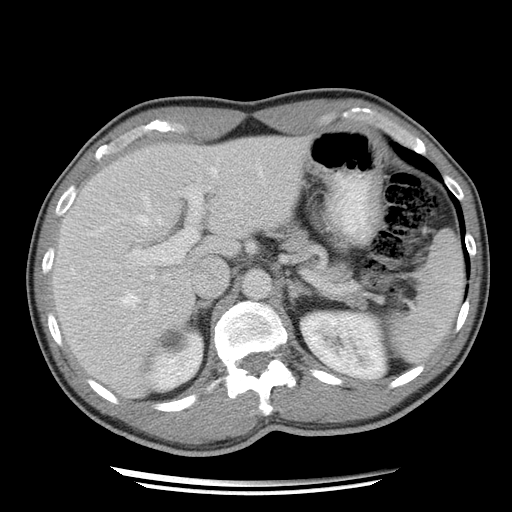
Abdomen; CT scan slice

2 pancreas regions are bounded by 335 290 362 302, 272 224 350 288.